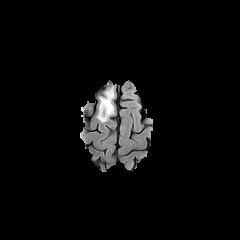
FLAIR MR.
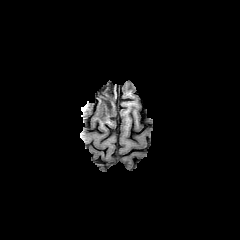
T1-weighted MR.
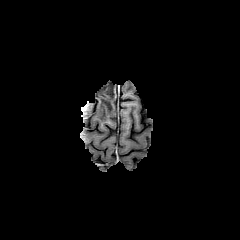
Post-contrast T1-weighted magnetic resonance.
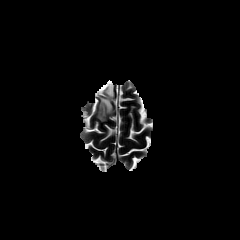
T2-weighted MR.
Head
non-enhancing_tumor_core:
  - bbox(98, 94, 113, 111)
edema:
  - bbox(96, 104, 115, 122)
  - bbox(100, 86, 115, 106)